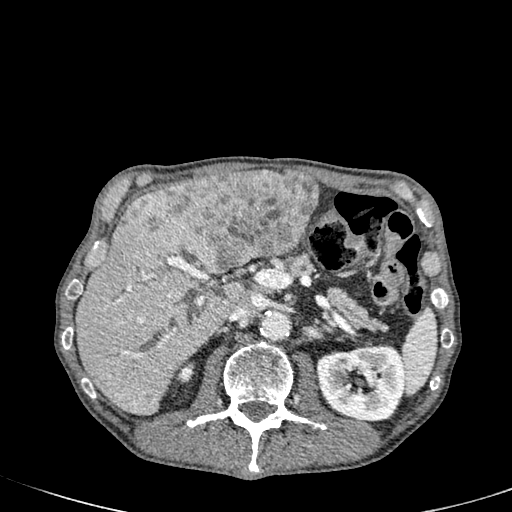
CT slice. Abdomen.
The liver is at x1=76, y1=188, x2=244, y2=414. 2 focal liver lesion regions are located at x1=149, y1=219, x2=156, y2=230; x1=169, y1=170, x2=317, y2=271. 2 kidney regions are bounded by x1=179, y1=367, x2=191, y2=379; x1=318, y1=347, x2=406, y2=420.